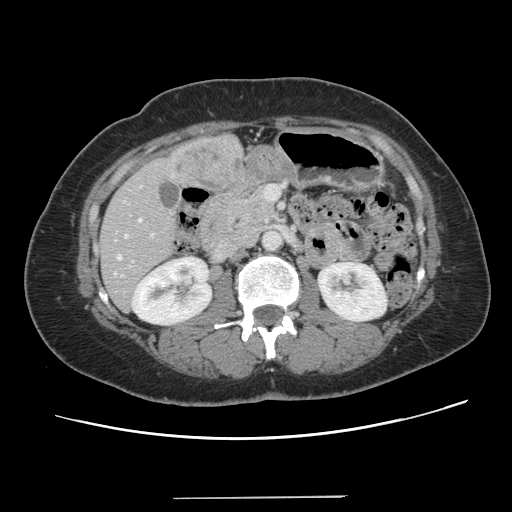 CT slice | Liver
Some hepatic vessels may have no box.
6 hepatic vessel regions appear at (x1=117, y1=255, x2=121, y2=259), (x1=120, y1=274, x2=122, y2=276), (x1=138, y1=218, x2=141, y2=221), (x1=114, y1=273, x2=116, y2=275), (x1=151, y1=233, x2=153, y2=236), (x1=124, y1=234, x2=127, y2=237). The liver tumor is bounded by (x1=175, y1=142, x2=238, y2=186).